Image width 240 mm
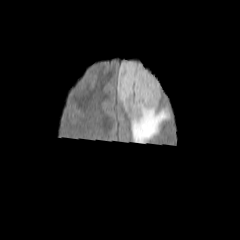
FLAIR magnetic resonance.
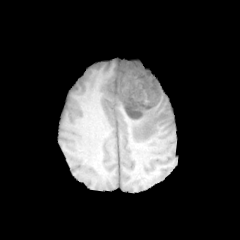
T1-weighted magnetic resonance.
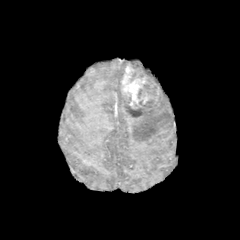
Same slice, post-contrast T1-weighted MRI.
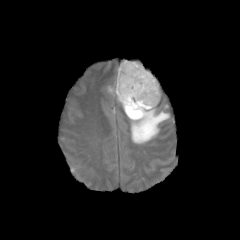
Same slice, T2-weighted MRI.
{
  "edema": [
    "[126, 105, 170, 142]",
    "[130, 60, 144, 69]",
    "[105, 60, 129, 110]"
  ],
  "non-enhancing_tumor_core": [
    "[125, 105, 144, 117]",
    "[131, 64, 160, 109]"
  ],
  "enhancing_tumor": [
    "[120, 61, 153, 108]"
  ]
}